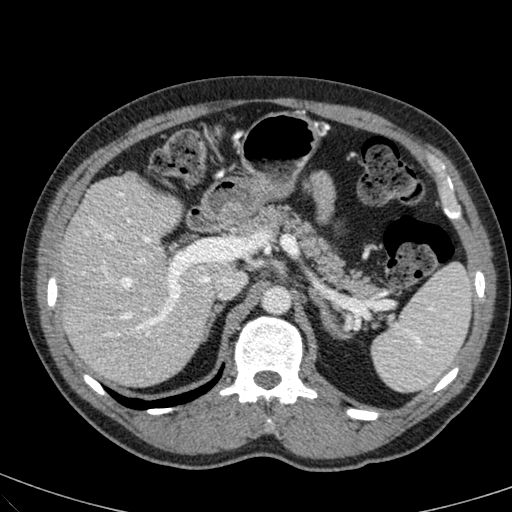

512x512 px; Liver; CT

Annotated regions:
* liver: 60:175:229:385